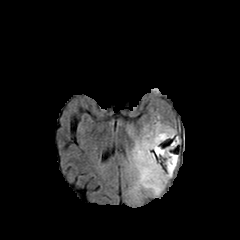
FLAIR MRI.
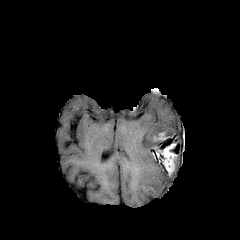
T1-weighted MR.
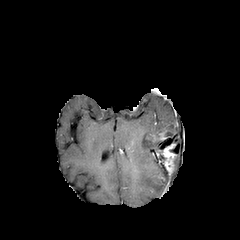
Same slice, post-contrast T1-weighted MRI.
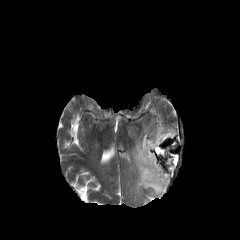
T2-weighted MR.
Image size 240x240
The edema lies within 127, 114, 179, 200. The non-enhancing tumor core is located at 156, 139, 168, 153. The enhancing tumor is bounded by 159, 143, 175, 174.